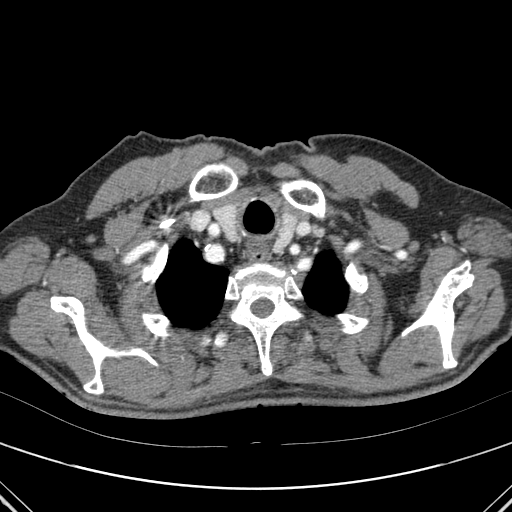

CT image
<segmentation>
  <lung>302 250 348 314, 156 239 228 329</lung>
  <bone>141 243 167 282, 158 219 175 231, 402 260 474 368, 214 334 226 346, 281 179 325 217, 189 164 237 201, 50 296 124 394, 345 262 367 293, 128 347 157 365, 225 263 302 375, 397 251 406 258, 337 314 368 333, 142 313 169 336</bone>
</segmentation>